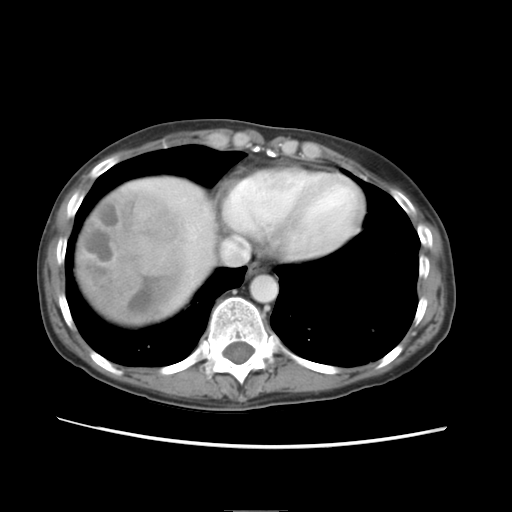

Image size 512x512. Abdomen. CT slice. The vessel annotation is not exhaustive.
liver tumor: <bbox>78, 187, 195, 322</bbox>